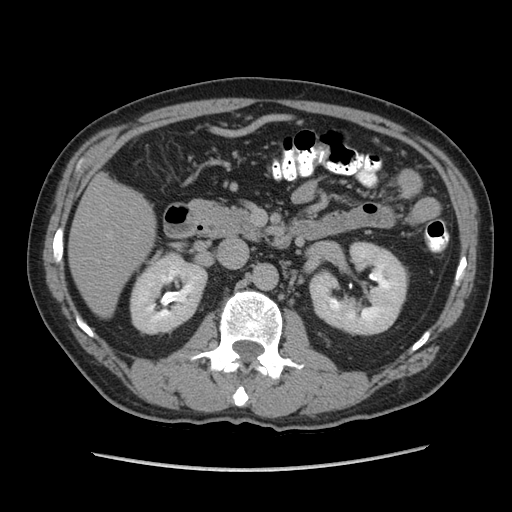
Computed tomography
Pancreas: x1=200, y1=206, x2=263, y2=241.